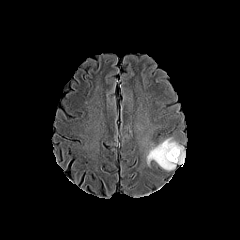
FLAIR MRI.
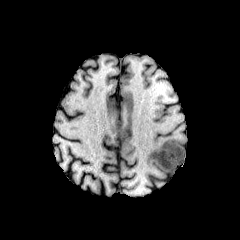
Same slice, T1-weighted MR.
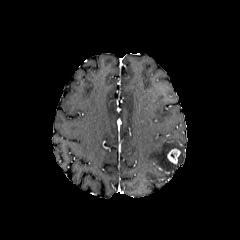
Post-contrast T1-weighted MR.
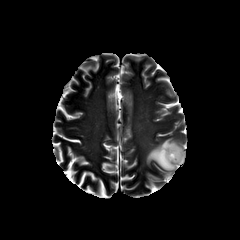
T2-weighted MR.
Segmented structures:
• non-enhancing tumor core: l=170, t=148, r=179, b=160
• edema: l=147, t=138, r=185, b=170